Field of view 35 mm wide, 1.00 mm slice spacing; MR; Slice 19/40 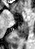
The posterior hippocampus appears at x1=16 y1=21 x2=28 y2=38.